CT scan slice | Abdomen | 512x512
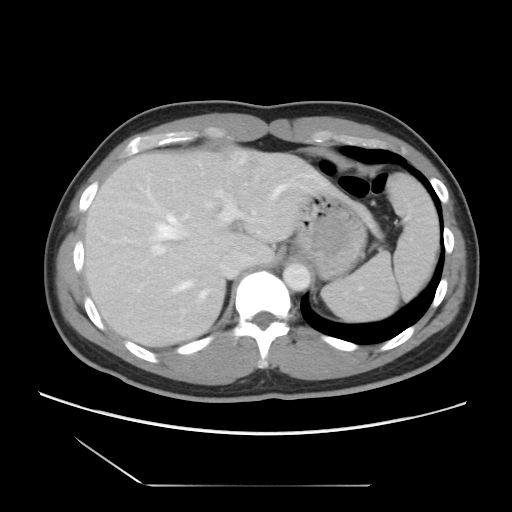

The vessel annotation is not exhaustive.
- liver tumor: left=224, top=149, right=257, bottom=181
- hepatic vessel: left=167, top=215, right=174, bottom=222; left=201, top=292, right=204, bottom=296; left=275, top=187, right=281, bottom=194; left=180, top=282, right=189, bottom=288; left=249, top=210, right=256, bottom=221; left=215, top=190, right=242, bottom=221; left=182, top=310, right=184, bottom=312; left=158, top=225, right=174, bottom=237; left=155, top=246, right=163, bottom=253